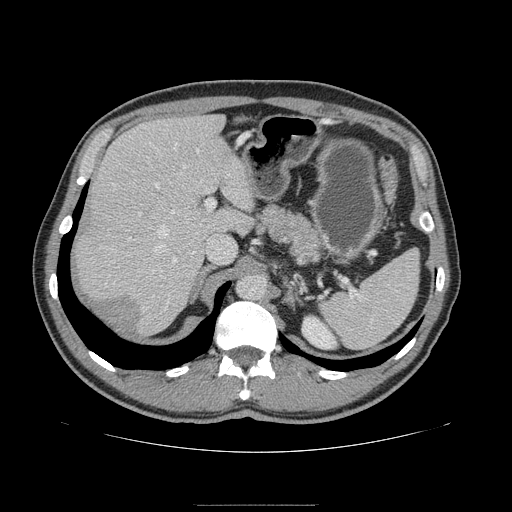

CT image

pancreas:
  - (x1=256, y1=205, x2=324, y2=265)